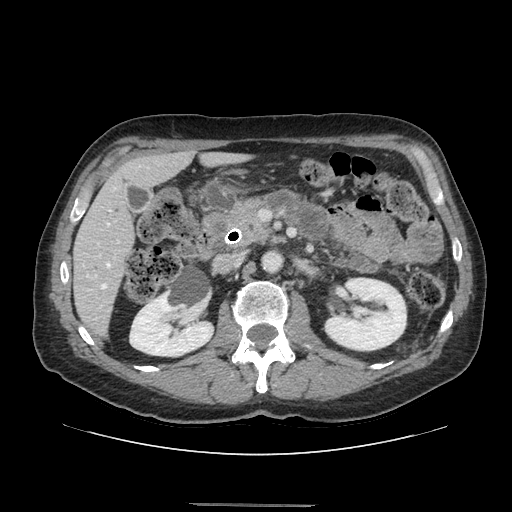

Abdomen; CT slice
The pancreas lies within 207 200 265 245. The pancreatic tumor is bounded by 213 221 226 233.